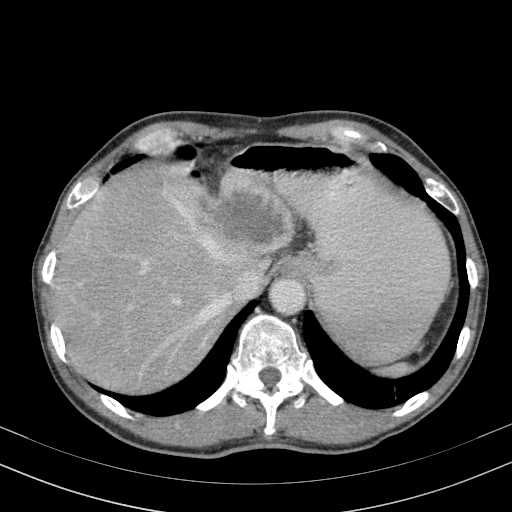

CT image

Liver lesion: box(216, 192, 283, 243).
Liver: box(55, 161, 293, 394).